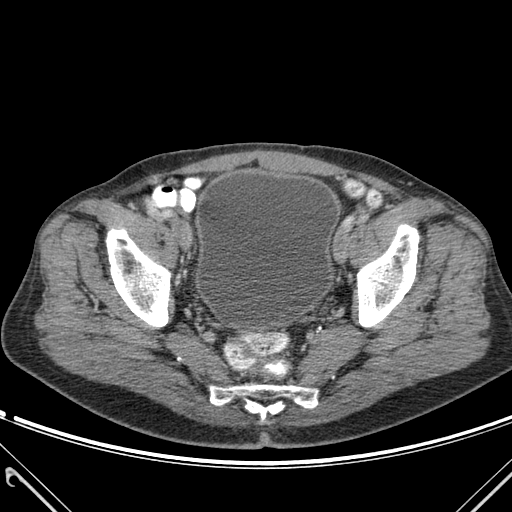
CT. Pelvis. Bone: (left=245, top=400, right=283, bottom=419), (left=106, top=229, right=170, bottom=326), (left=210, top=385, right=317, bottom=407), (left=357, top=224, right=418, bottom=326).
Urinary bladder: (left=198, top=174, right=337, bottom=323).